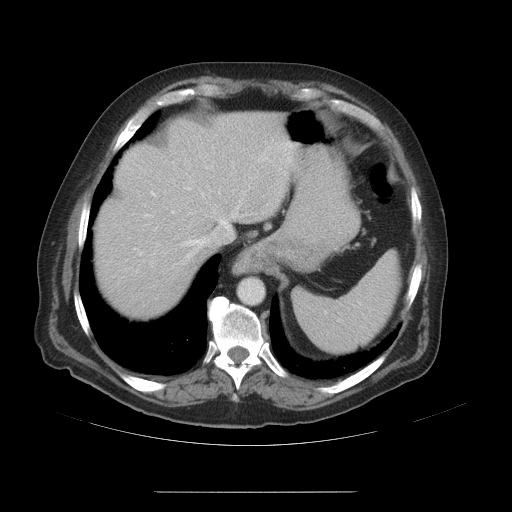

Abdomen, CT scan slice
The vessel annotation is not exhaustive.
hepatic vessel: (x1=172, y1=211, x2=173, y2=212), (x1=212, y1=222, x2=233, y2=243), (x1=146, y1=214, x2=150, y2=216), (x1=151, y1=192, x2=154, y2=194), (x1=201, y1=193, x2=203, y2=195), (x1=186, y1=237, x2=207, y2=249), (x1=139, y1=253, x2=141, y2=255), (x1=242, y1=191, x2=244, y2=193), (x1=186, y1=187, x2=189, y2=189)